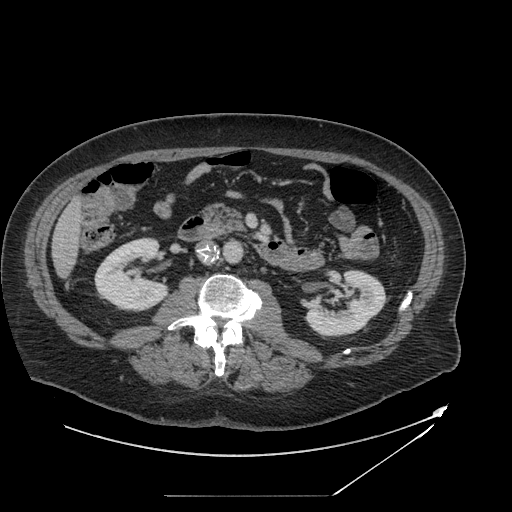 Abdomen, 512x512 px, CT scan slice
pancreas:
  - (202,204,244,230)